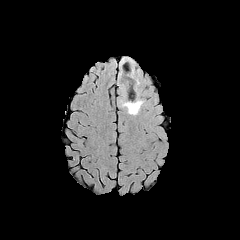
FLAIR MR image.
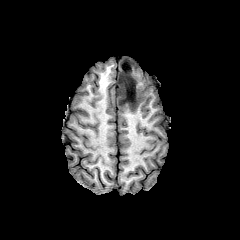
T1-weighted MR image.
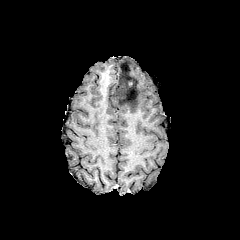
Same slice, post-contrast T1-weighted magnetic resonance.
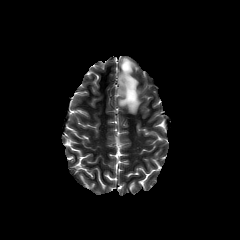
Same slice, T2-weighted MR image.
240x240 px
<segmentation>
  <non-enhancing_tumor_core>x1=118 y1=70 x2=137 y2=108</non-enhancing_tumor_core>
  <edema>x1=117 y1=70 x2=123 y2=86, x1=117 y1=58 x2=143 y2=114</edema>
</segmentation>